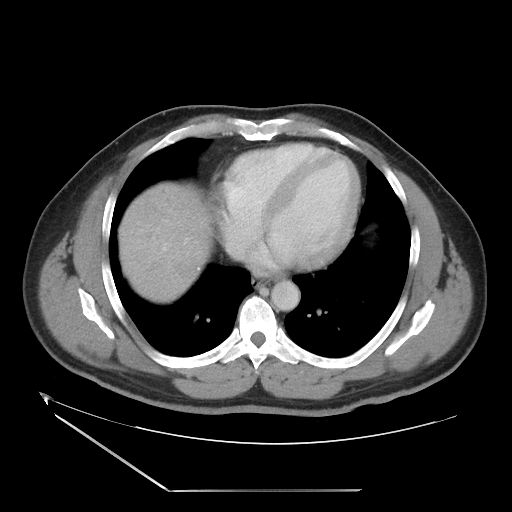
CT scan slice. Liver.

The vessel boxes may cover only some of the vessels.
hepatic_vessel:
  - (163,247,165,249)
  - (227,224,255,262)